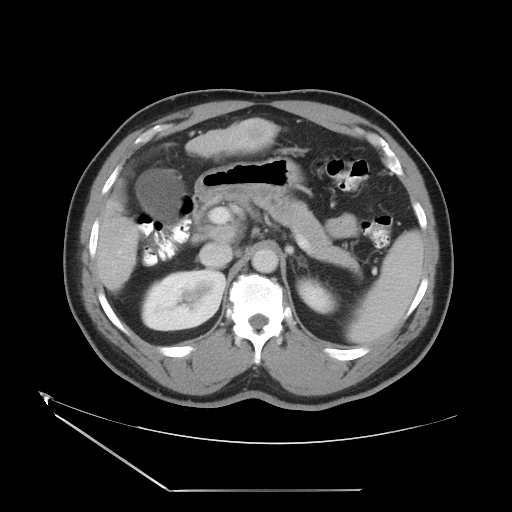 Liver | CT
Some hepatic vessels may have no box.
* hepatic vessel: x1=123 y1=256 x2=126 y2=257, x1=118 y1=250 x2=121 y2=256
* liver tumor: x1=246 y1=121 x2=267 y2=136